Brain
FLAIR MR image.
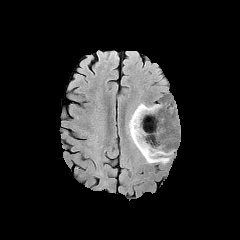
T1-weighted MR.
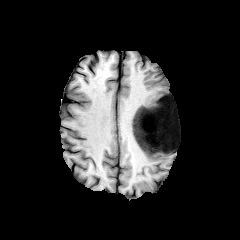
Post-contrast T1-weighted MRI.
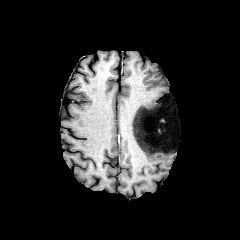
T2-weighted magnetic resonance.
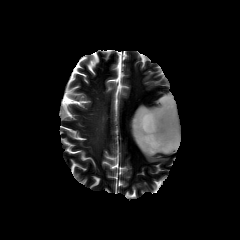
2 edema regions appear at bbox(140, 114, 149, 129); bbox(128, 102, 175, 162). The non-enhancing tumor core is bounded by bbox(133, 103, 176, 154).